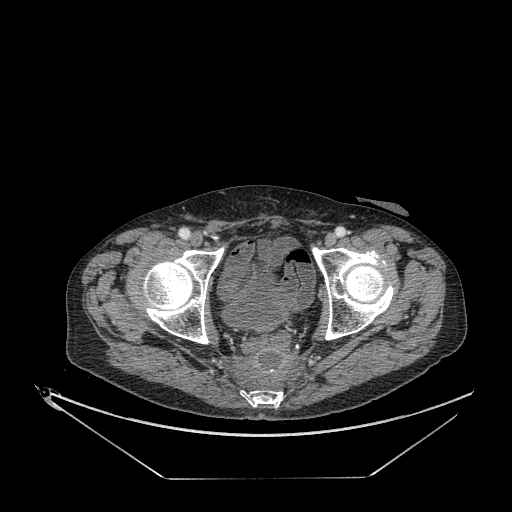
CT slice | Pelvis

<segmentation>
  <urinary_bladder>left=221, top=240, right=289, bottom=332</urinary_bladder>
</segmentation>